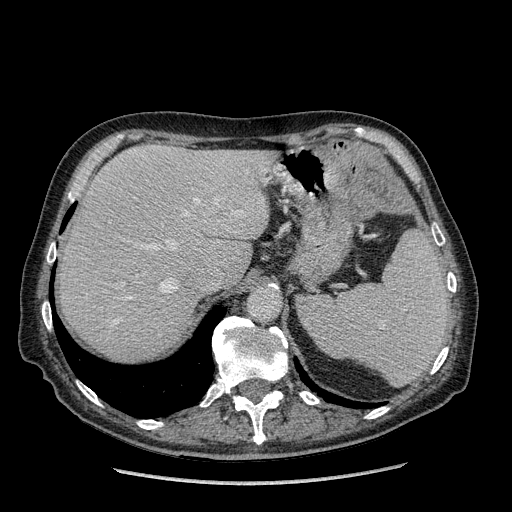 512x512 px, CT slice
Segmented structures:
* liver: 60, 145, 275, 363